Slice index 124
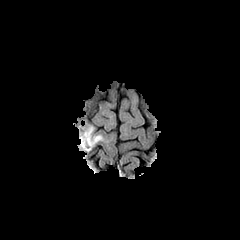
FLAIR MR.
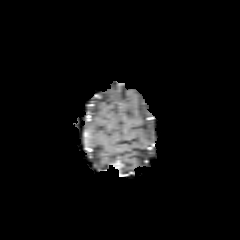
T1-weighted MRI.
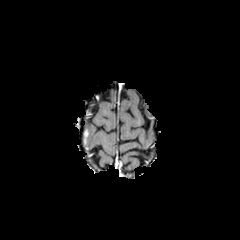
Post-contrast T1-weighted MRI.
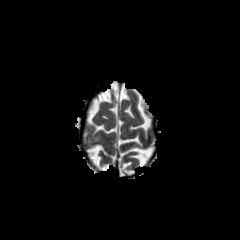
Same slice, T2-weighted MR image.
Annotated regions:
• edema: box=[82, 127, 101, 151]